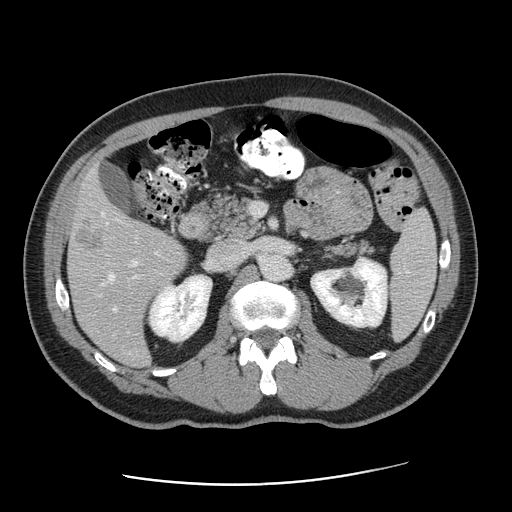

Abdomen; Computed tomography
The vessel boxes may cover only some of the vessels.
{"hepatic_vessel": ["box=[114, 308, 116, 311]", "box=[130, 260, 137, 265]", "box=[109, 273, 114, 279]", "box=[102, 212, 104, 214]"], "liver_tumor": ["box=[75, 217, 105, 249]"]}